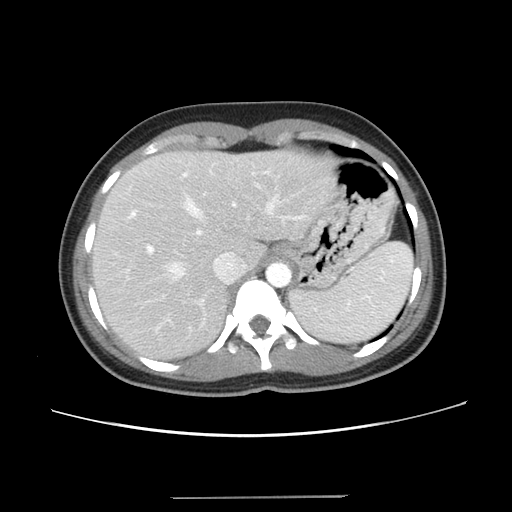
512x512, CT scan slice, Liver
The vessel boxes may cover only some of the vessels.
<segmentation>
  <hepatic_vessel>171, 263, 183, 279; 233, 203, 236, 206; 148, 246, 153, 252; 197, 230, 201, 234; 184, 173, 187, 176; 267, 203, 273, 213; 129, 210, 136, 217; 186, 198, 201, 216</hepatic_vessel>
</segmentation>